Cardiac; MRI; Slice 84 of 110

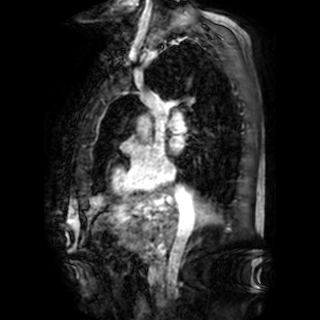

Segmented structures:
* left atrium: box(170, 136, 183, 151)